CT | Slice 387 of 751 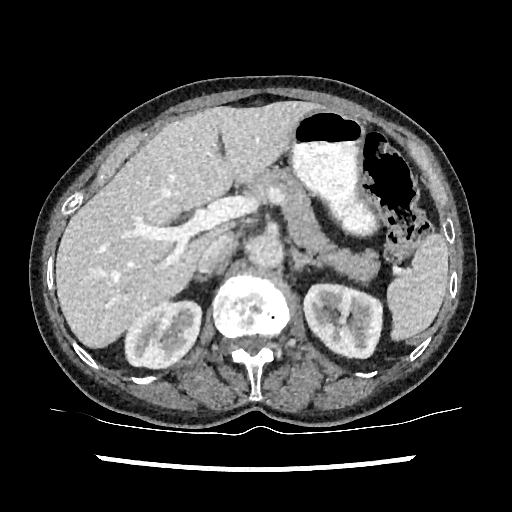 kidney:
  - <box>126,303,200,370</box>
  - <box>304,285,381,358</box>
liver:
  - <box>57,101,324,346</box>